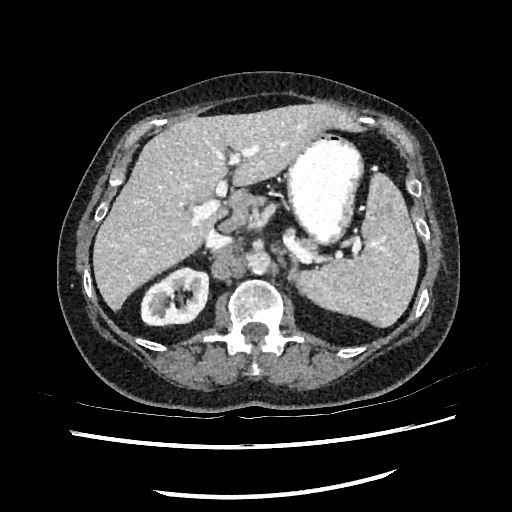 Liver; CT slice

The kidney is at bbox=[141, 268, 207, 324]. The liver appears at bbox=[93, 105, 360, 309].